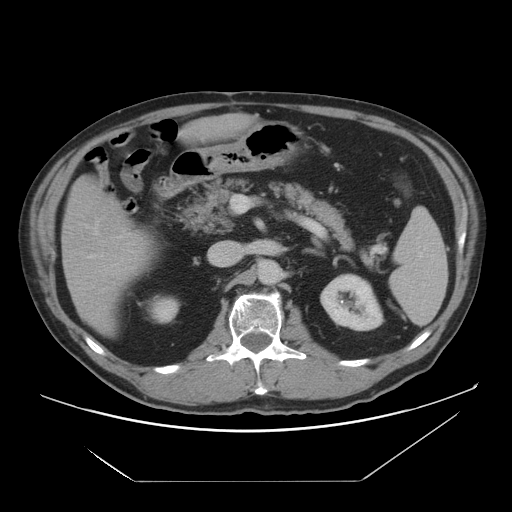

Liver, 512x512 px, CT image

Annotated regions:
* liver: 61:161:153:335, 177:114:262:150
* kidney: 321:275:381:329, 157:303:175:318